CT. Image width 359 mm.

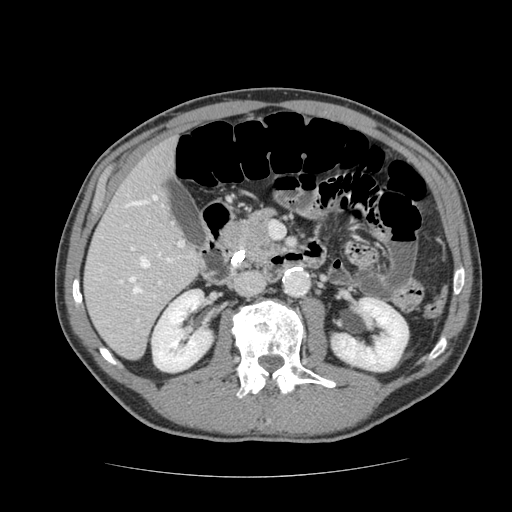 Annotated regions:
* pancreas: box=[222, 206, 277, 273]
* pancreatic tumor: box=[242, 212, 269, 239]